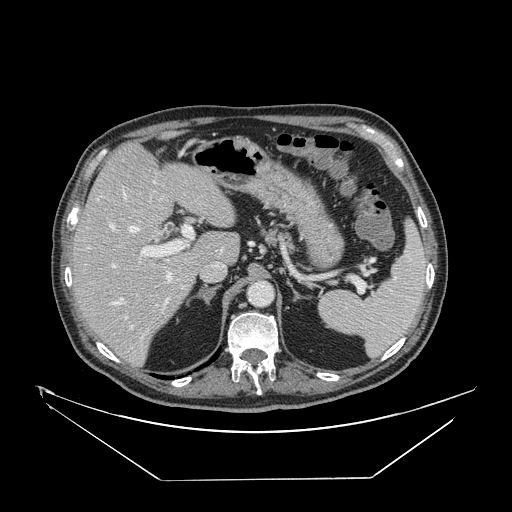
512x512 px. CT scan slice.
Segmented structures:
* pancreas: bbox(257, 224, 302, 254)